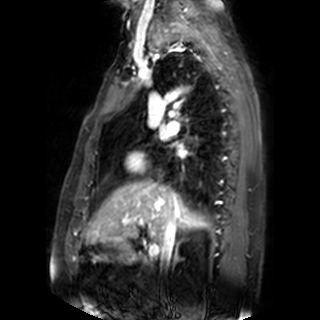
Cardiac; MR
Segmented structures:
- left atrium: rect(176, 146, 186, 154); rect(158, 130, 167, 139)